240x240; Slice 97/155
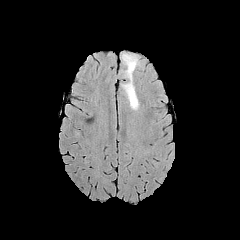
FLAIR MR.
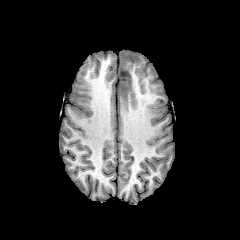
Same slice, T1-weighted MRI.
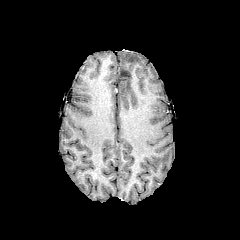
Post-contrast T1-weighted magnetic resonance.
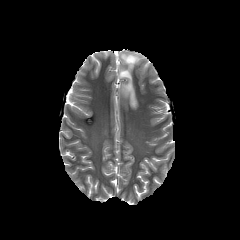
T2-weighted MR.
Edema at left=120, top=52, right=141, bottom=109.